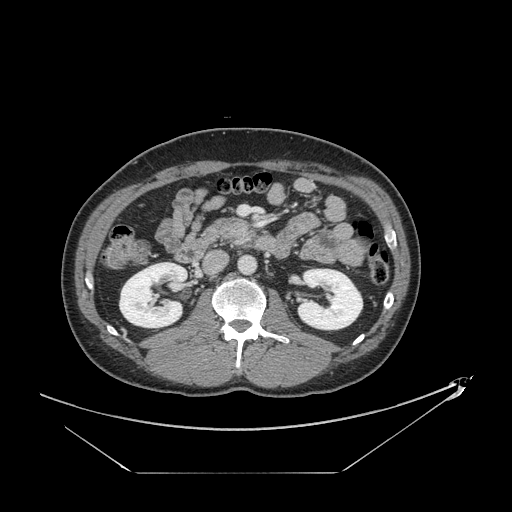

CT slice, 512x512 px

pancreas: [204, 218, 254, 242]